Computed tomography; Abdomen; Slice 44 of 111
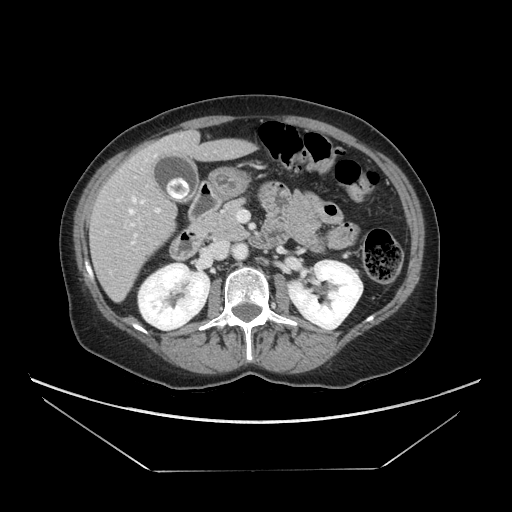
pancreas:
  - <bbox>192, 199, 247, 241</bbox>